Image width 480 mm. Computed tomography. Slice index 20.

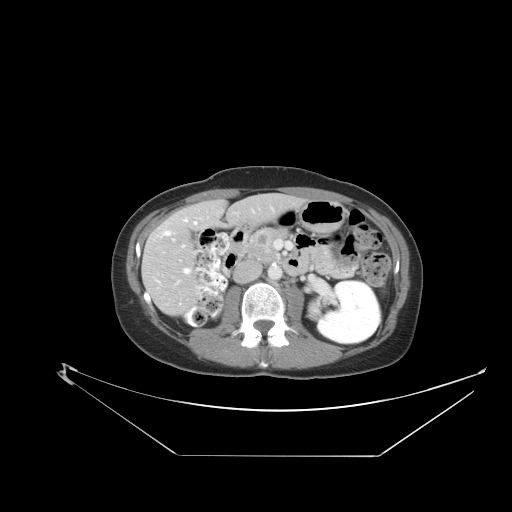
pancreatic tumor: l=250, t=229, r=274, b=251 | pancreas: l=234, t=228, r=288, b=264